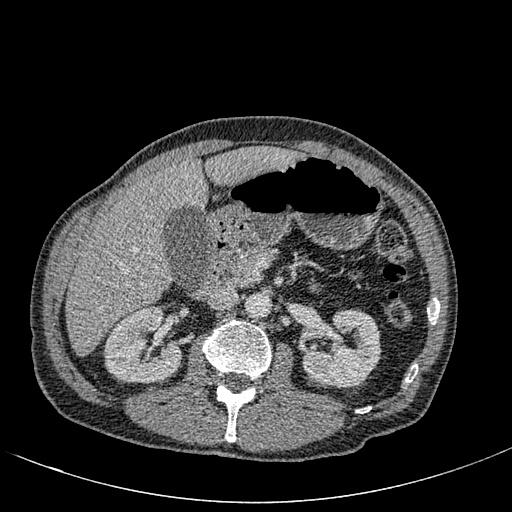

CT scan slice
Liver: 66:159:208:355, 205:146:300:185.
Kidney: 105:307:181:382, 299:308:380:387.